Field of view 360 mm wide, 0.80 mm slice spacing | Computed tomography 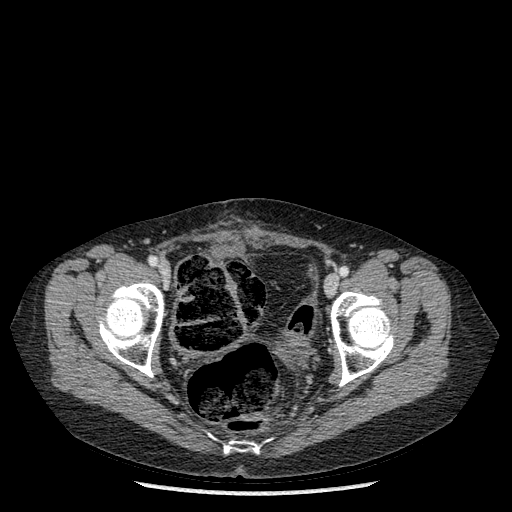
* bone: region(98, 280, 164, 377); region(330, 290, 394, 386); region(223, 440, 260, 454)